Head; Slice 93 of 155; Image size 240x240
FLAIR MR image.
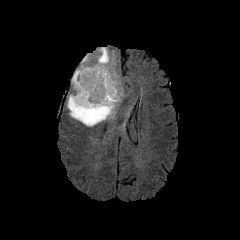
T1-weighted magnetic resonance.
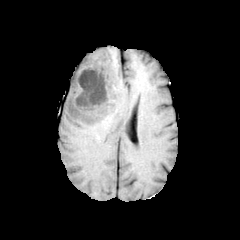
Post-contrast T1-weighted MR image.
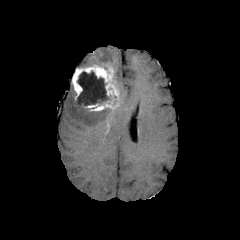
T2-weighted MR.
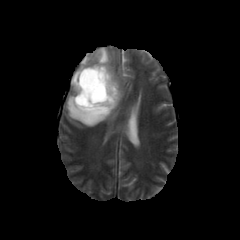
Enhancing tumor at rect(71, 51, 119, 110).
Non-enhancing tumor core at rect(75, 71, 111, 106).
Edema at rect(66, 93, 115, 126); rect(114, 69, 121, 99); rect(97, 47, 111, 66); rect(80, 53, 92, 65).